240x240 px, Slice 57/155
FLAIR magnetic resonance.
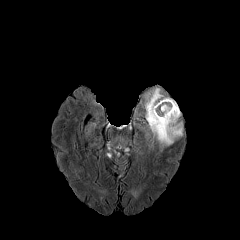
T1-weighted MR.
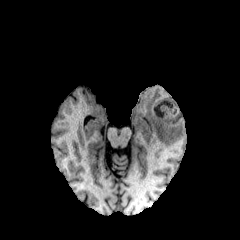
Post-contrast T1-weighted magnetic resonance.
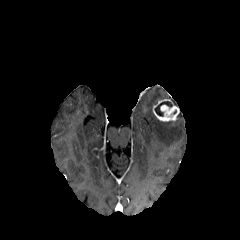
T2-weighted MRI.
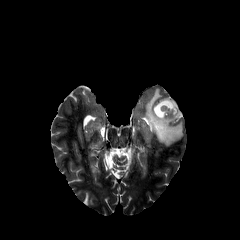
non-enhancing tumor core: (left=154, top=101, right=172, bottom=116) | enhancing tumor: (left=152, top=99, right=179, bottom=122) | edema: (left=142, top=88, right=183, bottom=148)